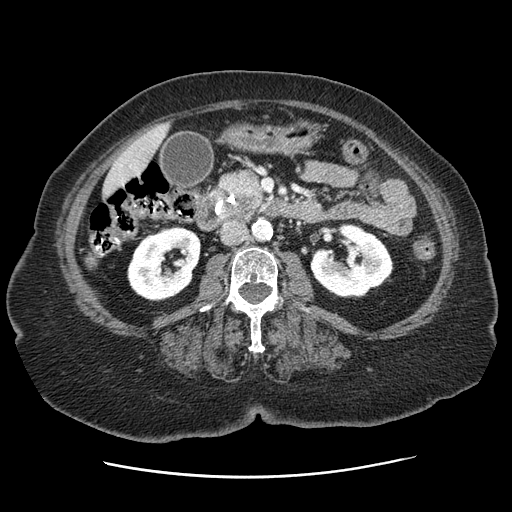
Computed tomography. Pancreas: bounding box (x1=217, y1=167, x2=265, y2=214), (x1=223, y1=216, x2=247, y2=221).
Pancreatic tumor: bounding box (x1=222, y1=194, x2=255, y2=217).